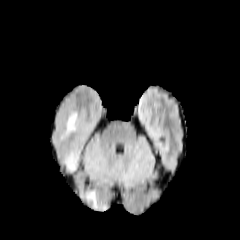
FLAIR MR image.
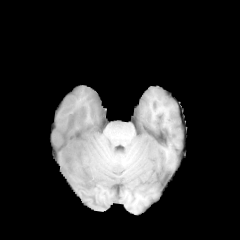
Same slice, T1-weighted MRI.
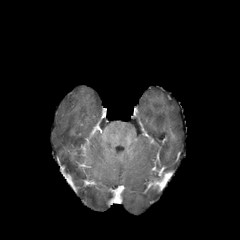
Post-contrast T1-weighted MRI.
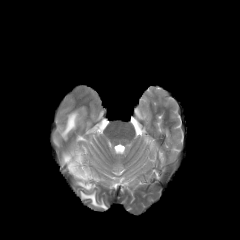
T2-weighted MRI.
Edema — 77 181 91 188, 61 112 78 138, 66 154 87 177, 80 189 105 208.